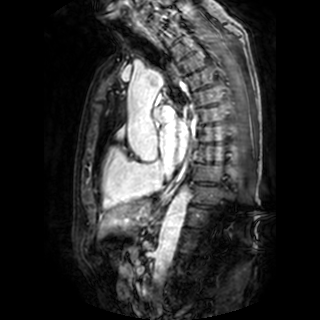 MRI slice
Left atrium: bounding box left=160, top=120, right=188, bottom=164.